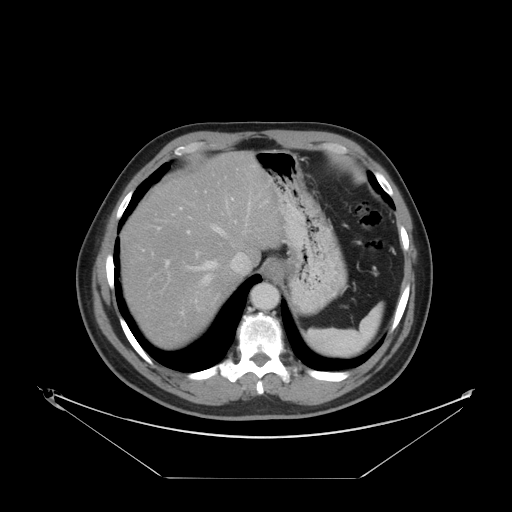
Computed tomography

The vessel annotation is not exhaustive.
10 hepatic vessel regions are located at (x1=187, y1=231, x2=189, y2=232), (x1=188, y1=261, x2=216, y2=270), (x1=212, y1=225, x2=223, y2=233), (x1=201, y1=275, x2=210, y2=283), (x1=234, y1=221, x2=236, y2=222), (x1=230, y1=253, x2=248, y2=272), (x1=249, y1=201, x2=250, y2=205), (x1=166, y1=260, x2=168, y2=264), (x1=196, y1=253, x2=197, y2=254), (x1=180, y1=207, x2=182, y2=209).